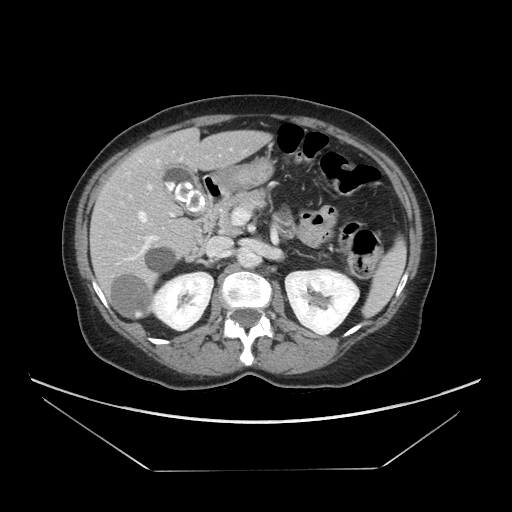

CT scan slice

The pancreas is at x1=210, y1=189, x2=269, y2=237.